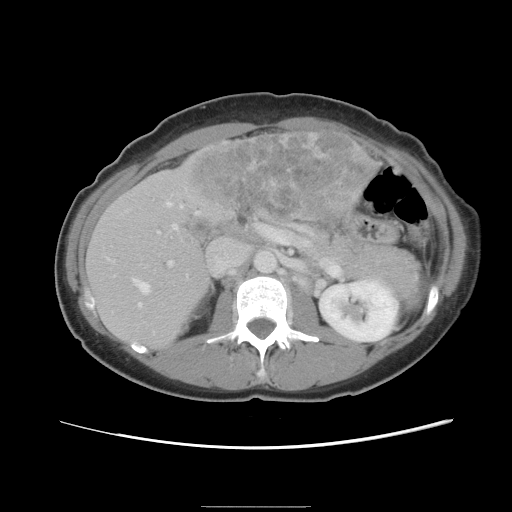 CT slice.

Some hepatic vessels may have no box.
Liver tumor at box(183, 132, 370, 235).
Hepatic vessel at box(319, 258, 338, 274); box(138, 303, 140, 305); box(172, 224, 176, 228); box(255, 224, 310, 247); box(132, 277, 149, 292); box(168, 260, 172, 264); box(166, 202, 170, 204); box(210, 238, 252, 275); box(107, 258, 110, 259); box(157, 230, 159, 232).